Slice 97 of 151, Computed tomography
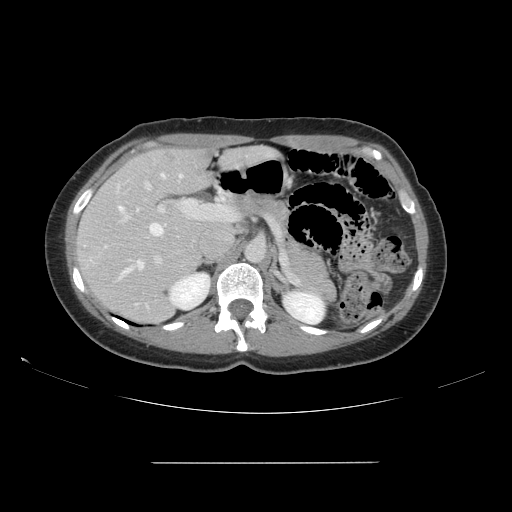 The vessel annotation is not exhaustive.
The principal 15 hepatic vessel regions (of 18) are located at [x1=159, y1=205, x2=164, y2=212], [x1=117, y1=190, x2=118, y2=193], [x1=121, y1=213, x2=130, y2=220], [x1=135, y1=303, x2=138, y2=304], [x1=161, y1=173, x2=165, y2=178], [x1=118, y1=204, x2=124, y2=212], [x1=134, y1=260, x2=143, y2=268], [x1=154, y1=256, x2=161, y2=263], [x1=178, y1=175, x2=182, y2=181], [x1=149, y1=223, x2=165, y2=235], [x1=145, y1=181, x2=150, y2=189], [x1=116, y1=185, x2=119, y2=188], [x1=90, y1=257, x2=94, y2=263], [x1=146, y1=305, x2=148, y2=307], [x1=117, y1=267, x2=133, y2=280]. The liver tumor is located at [x1=168, y1=155, x2=176, y2=162].